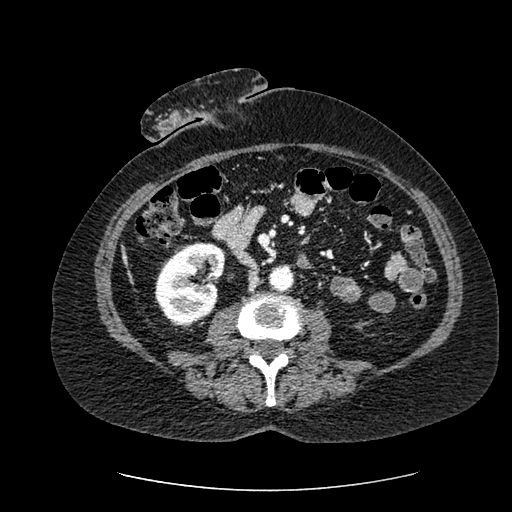

CT image

kidney: 156:243:224:324 | liver: 121:243:128:268